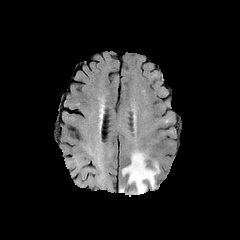
FLAIR MR image.
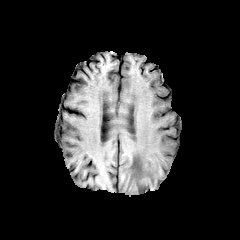
T1-weighted MR of the same slice.
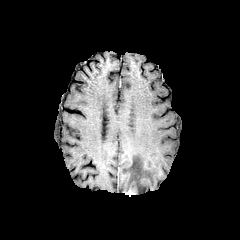
Post-contrast T1-weighted MR image of the same slice.
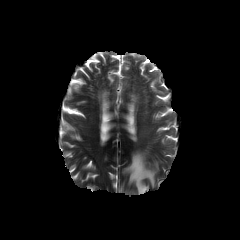
T2-weighted MRI.
Brain
edema:
  - {"x1": 122, "y1": 152, "x2": 159, "y2": 194}